512x512 px, CT slice

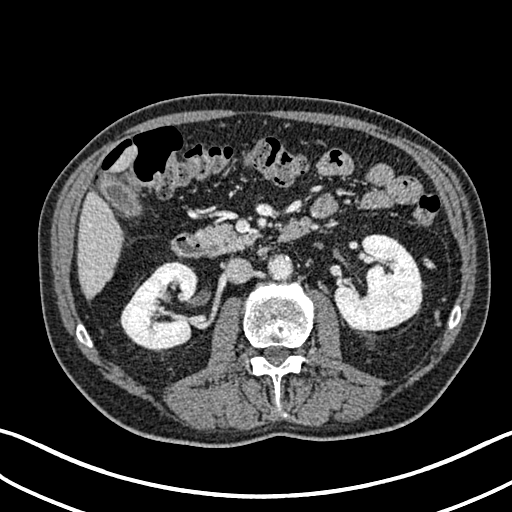
2 kidney regions are bounded by <bbox>121, 263, 196, 349</bbox>, <bbox>335, 235, 421, 330</bbox>. 2 liver regions are bounded by <bbox>78, 190, 122, 297</bbox>, <bbox>111, 146, 137, 171</bbox>.